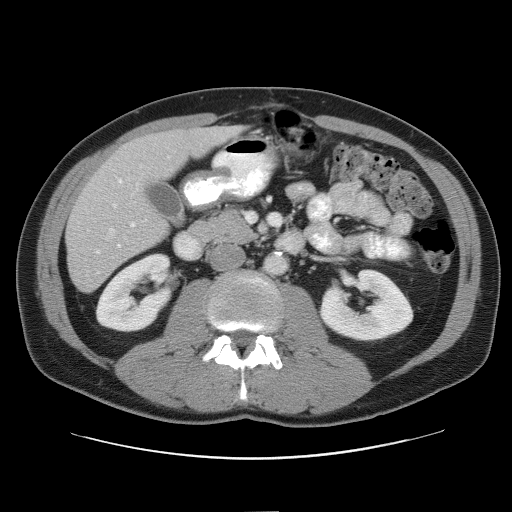

CT.
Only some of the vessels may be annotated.
12 hepatic vessel regions are located at 136, 184, 137, 189; 117, 245, 119, 247; 228, 128, 236, 131; 220, 136, 222, 139; 130, 223, 134, 227; 118, 179, 122, 184; 106, 228, 114, 239; 96, 251, 98, 252; 113, 205, 115, 207; 126, 178, 128, 179; 140, 165, 141, 167; 131, 192, 134, 195.